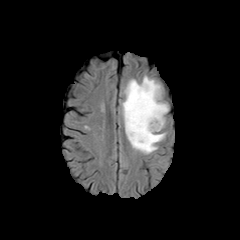
FLAIR MR.
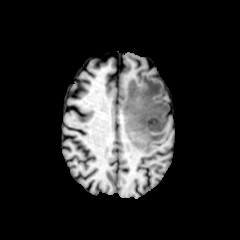
Same slice, T1-weighted MR image.
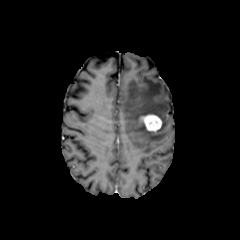
Post-contrast T1-weighted magnetic resonance.
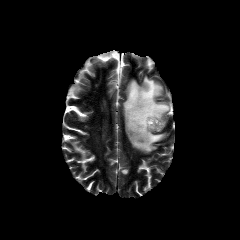
Same slice, T2-weighted MR.
The enhancing tumor appears at 139:114:162:131. The edema is located at 122:76:169:153.